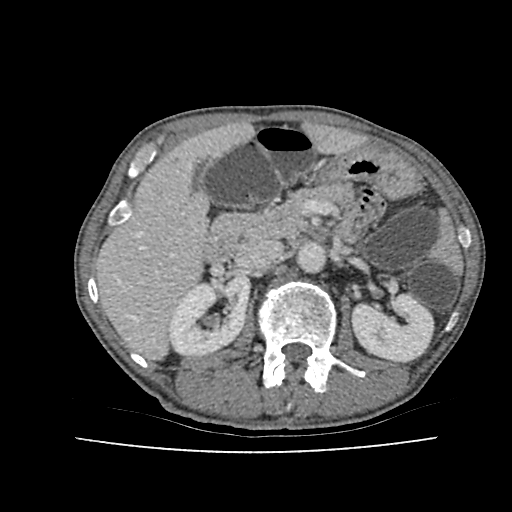
Liver, Computed tomography

2 liver regions are bounded by bbox=[306, 126, 360, 151]; bbox=[97, 125, 251, 356]. 2 kidney regions are located at bbox=[352, 295, 432, 360]; bbox=[169, 277, 249, 354].